240x240 px.
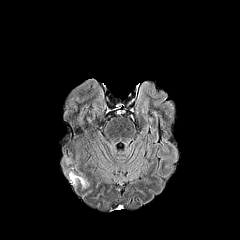
FLAIR MR image.
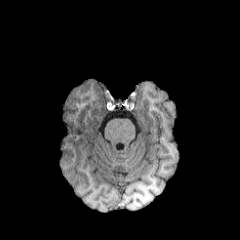
T1-weighted MR of the same slice.
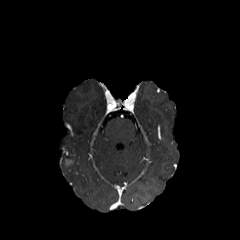
Post-contrast T1-weighted MR.
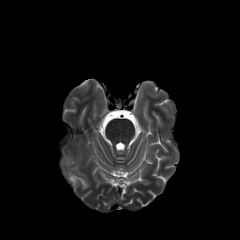
T2-weighted MRI.
Edema at (left=69, top=174, right=87, bottom=188).